CT scan slice. Abdomen. 512x512 px.
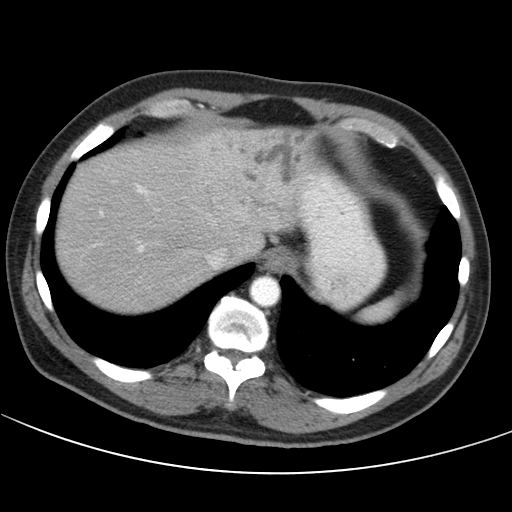 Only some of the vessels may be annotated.
3 liver tumor regions are located at box=[234, 142, 247, 154]; box=[244, 170, 261, 186]; box=[252, 132, 311, 181]. 3 hepatic vessel regions are bounded by box=[205, 248, 225, 268]; box=[100, 212, 102, 214]; box=[137, 186, 144, 192].